512x512 px, Slice 355/565, Abdomen, CT image 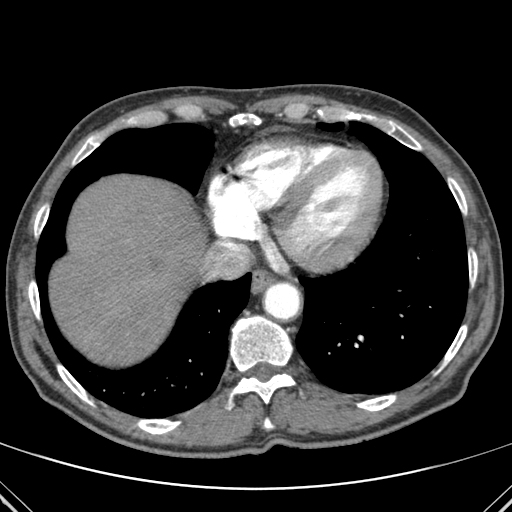 Lung: [x1=36, y1=123, x2=250, y2=417], [x1=317, y1=122, x2=343, y2=130], [x1=296, y1=121, x2=468, y2=393].
Bone: [x1=381, y1=120, x2=421, y2=149], [x1=229, y1=114, x2=261, y2=125], [x1=264, y1=418, x2=272, y2=428], [x1=443, y1=325, x2=466, y2=364], [x1=57, y1=365, x2=93, y2=405], [x1=28, y1=281, x2=39, y2=318], [x1=448, y1=178, x2=466, y2=214], [x1=230, y1=316, x2=292, y2=371], [x1=227, y1=372, x2=295, y2=409], [x1=73, y1=136, x2=99, y2=162], [x1=342, y1=112, x2=360, y2=119], [x1=357, y1=395, x2=396, y2=411], [x1=34, y1=205, x2=48, y2=236], [x1=137, y1=419, x2=180, y2=434], [x1=468, y1=252, x2=477, y2=284].
Liver: [x1=49, y1=175, x2=207, y2=366].